Computed tomography. Thorax. Slice index 487. 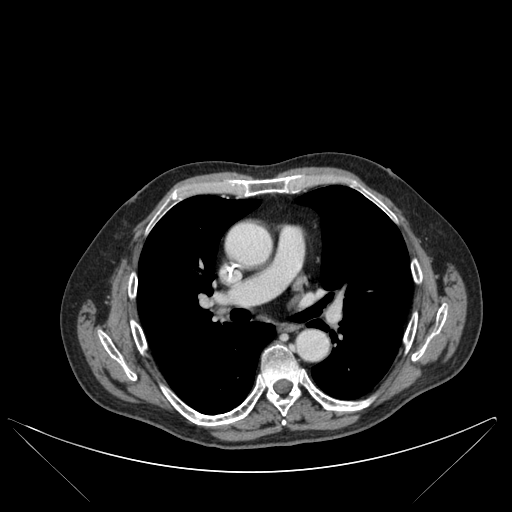
{
  "bone": [
    "161, 344, 371, 425",
    "411, 259, 422, 282",
    "404, 313, 417, 350",
    "128, 273, 137, 297",
    "412, 305, 447, 360",
    "155, 205, 164, 219",
    "98, 331, 136, 380",
    "232, 175, 296, 195",
    "131, 320, 146, 353",
    "362, 188, 393, 217"
  ],
  "lung": [
    "290, 185, 411, 399",
    "137, 195, 274, 414"
  ]
}